CT slice. 512x512. 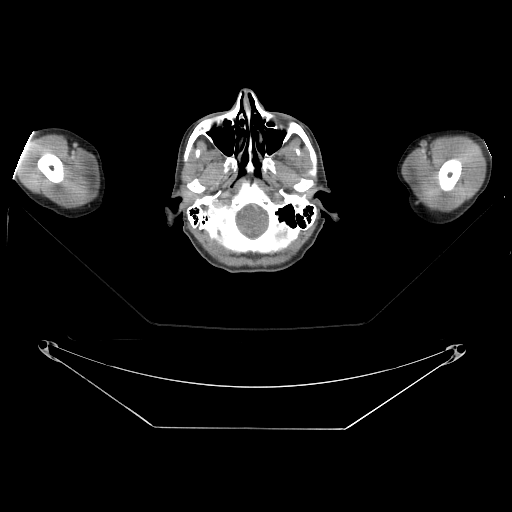
bone:
  - (252,93,272,120)
  - (284,122,316,167)
  - (262,158,274,172)
  - (247,161,253,171)
  - (294,178,312,191)
  - (185,93,241,155)
  - (188,179,203,192)
  - (438,159,461,191)
  - (224,158,236,171)
  - (187,183,316,252)
  - (37,152,63,182)